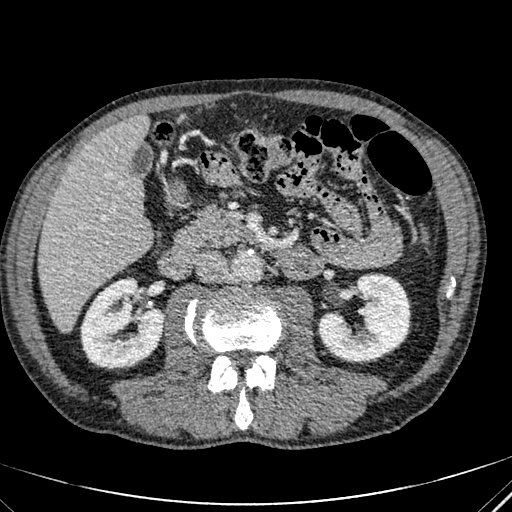

Liver | CT

2 kidney regions appear at [320,275,409,360], [82,280,162,366]. The liver appears at [39,115,151,332].